Computed tomography | 512x512
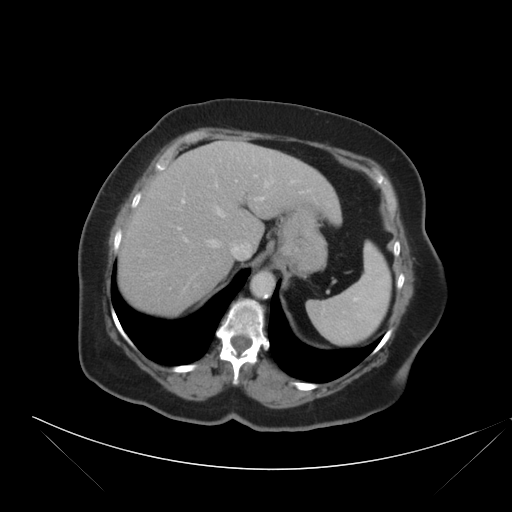 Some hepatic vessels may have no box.
Hepatic vessel: bbox(290, 180, 299, 183); bbox(300, 189, 311, 193); bbox(265, 182, 268, 187); bbox(178, 227, 180, 229); bbox(181, 200, 184, 203); bbox(254, 175, 256, 177); bbox(215, 183, 217, 186); bbox(231, 242, 250, 257); bbox(208, 240, 218, 246); bbox(210, 169, 213, 171); bbox(184, 238, 187, 241); bbox(255, 197, 263, 201); bbox(216, 207, 224, 216).